Brain, Image size 240x240
FLAIR MR.
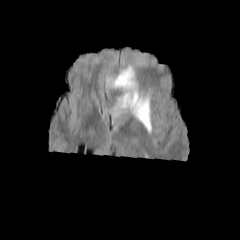
T1-weighted MRI.
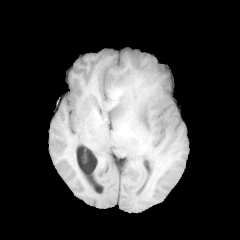
Post-contrast T1-weighted magnetic resonance.
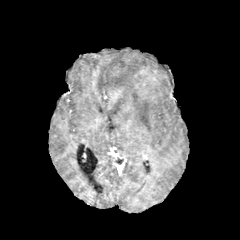
T2-weighted MR image.
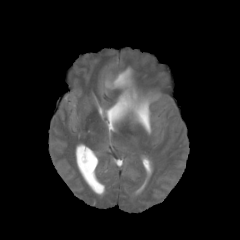
Edema at {"x1": 106, "y1": 67, "x2": 159, "y2": 131}.